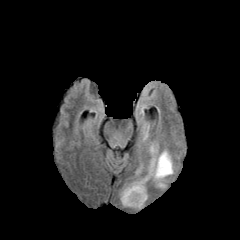
FLAIR magnetic resonance.
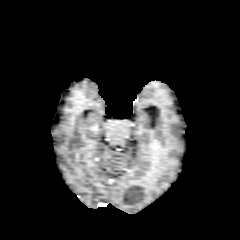
Same slice, T1-weighted magnetic resonance.
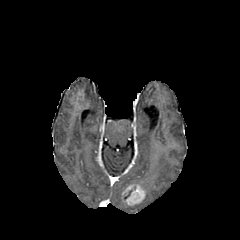
Post-contrast T1-weighted MR of the same slice.
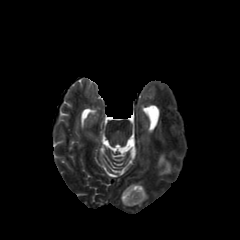
T2-weighted MRI of the same slice.
Annotated regions:
* enhancing tumor: [121,179,146,206]
* edema: [155,152,172,179]